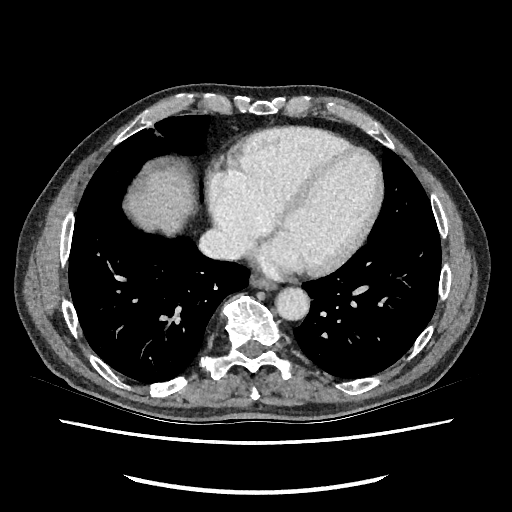 CT image
liver:
  - 134, 168, 190, 232